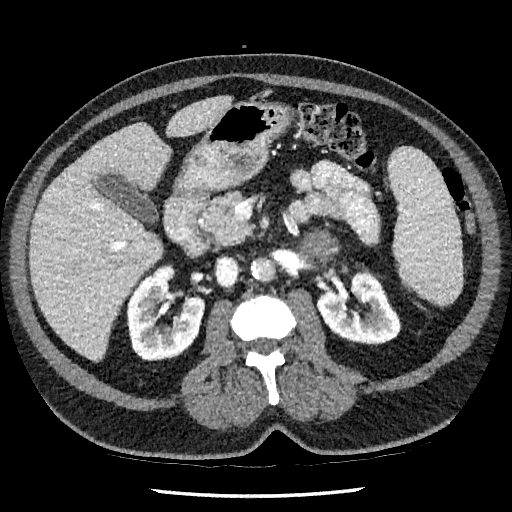 CT image.

<segmentation>
  <kidney>(left=317, top=274, right=399, bottom=342), (left=128, top=267, right=203, bottom=359)</kidney>
  <liver>(left=30, top=124, right=170, bottom=359), (left=167, top=96, right=230, bottom=136)</liver>
</segmentation>